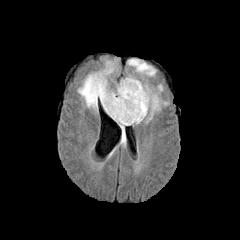
FLAIR magnetic resonance.
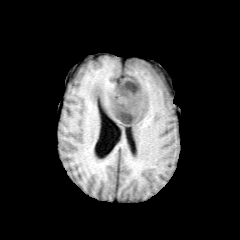
T1-weighted MRI.
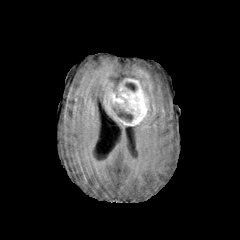
Post-contrast T1-weighted MR.
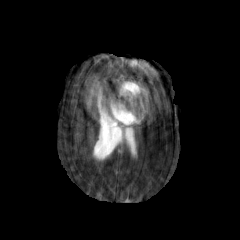
Same slice, T2-weighted MR image.
Head
non-enhancing_tumor_core:
  - (124,82,137,92)
  - (110,104,133,122)
edema:
  - (126,58,161,121)
  - (77,61,125,146)
enhancing_tumor:
  - (108,77,149,125)